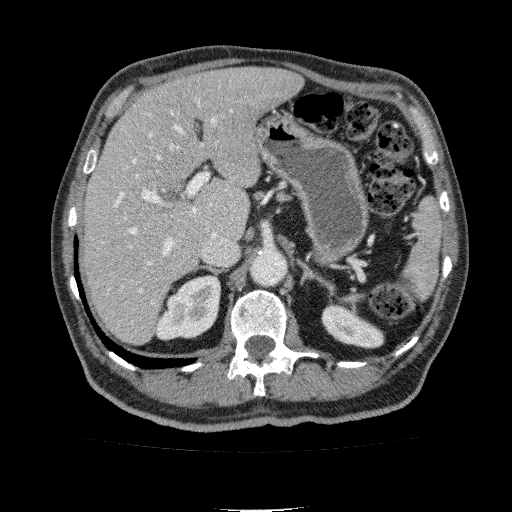
CT slice
<segmentation>
  <liver>(84, 67, 304, 342)</liver>
  <kidney>(156, 276, 219, 338), (323, 306, 382, 346)</kidney>
</segmentation>